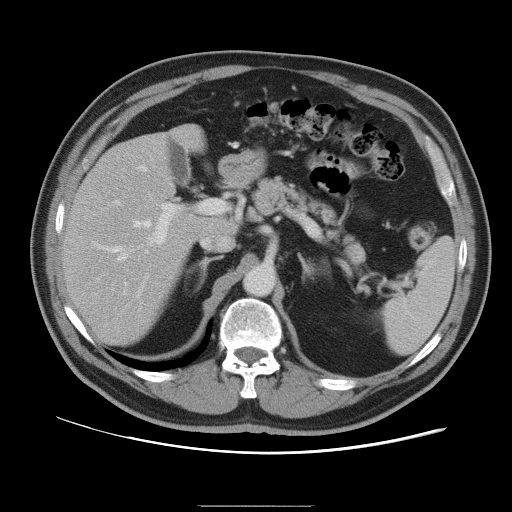
CT image; Abdomen
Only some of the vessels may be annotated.
partial: true
hepatic_vessel:
  # 15 of 18 shown
  - <bbox>96, 278, 98, 281</bbox>
  - <bbox>150, 194, 151, 199</bbox>
  - <bbox>209, 225, 211, 229</bbox>
  - <bbox>138, 165, 146, 171</bbox>
  - <bbox>114, 200, 119, 204</bbox>
  - <bbox>160, 241, 163, 244</bbox>
  - <bbox>92, 242, 127, 260</bbox>
  - <bbox>137, 284, 143, 297</bbox>
  - <bbox>134, 220, 150, 226</bbox>
  - <bbox>123, 290, 125, 294</bbox>
  - <bbox>125, 282, 127, 285</bbox>
  - <bbox>129, 248, 131, 251</bbox>
  - <bbox>146, 274, 148, 278</bbox>
  - <bbox>161, 203, 165, 206</bbox>
  - <bbox>148, 236, 152, 245</bbox>